Image size 512x512. CT. 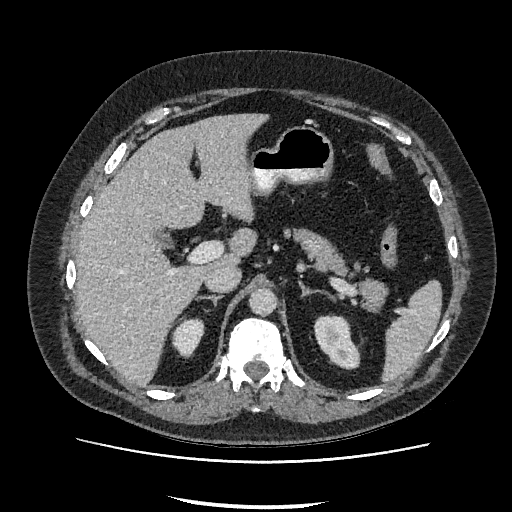
Liver — [76,115,266,385].
Kidney — [174,320,202,353], [315,317,357,366].